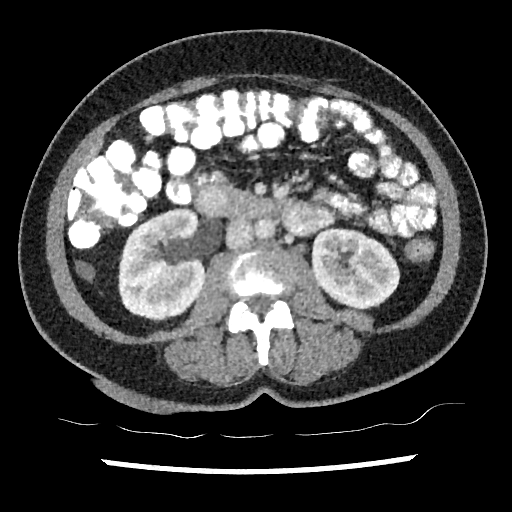
Liver; CT image
Annotated regions:
• kidney: (313, 229, 398, 308), (119, 211, 204, 318)
• liver: (83, 140, 102, 165)